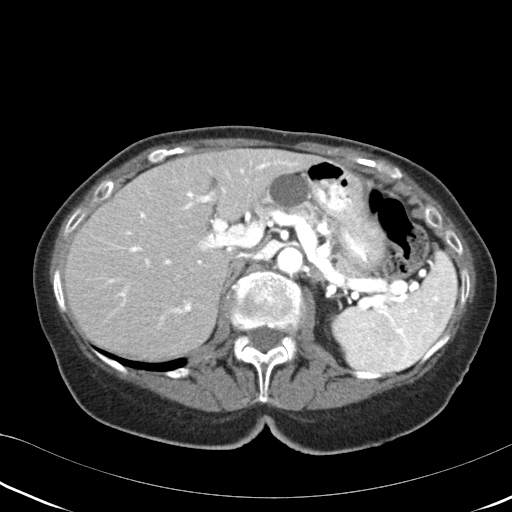
Abdomen, CT slice
The pancreas is bounded by (260, 176, 374, 274). The pancreatic tumor lies within (270, 175, 309, 208).